FLAIR magnetic resonance.
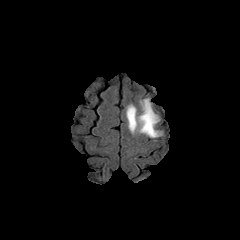
T1-weighted MRI.
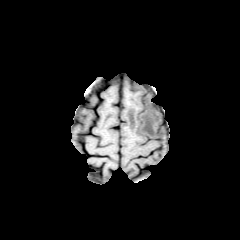
Post-contrast T1-weighted MR.
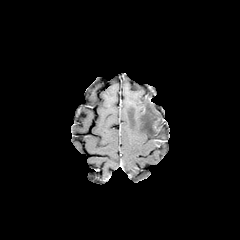
T2-weighted MRI.
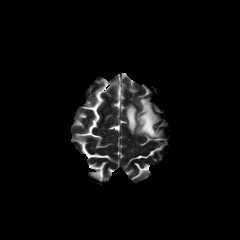
Head
Edema — x1=126 y1=98 x2=161 y2=138.